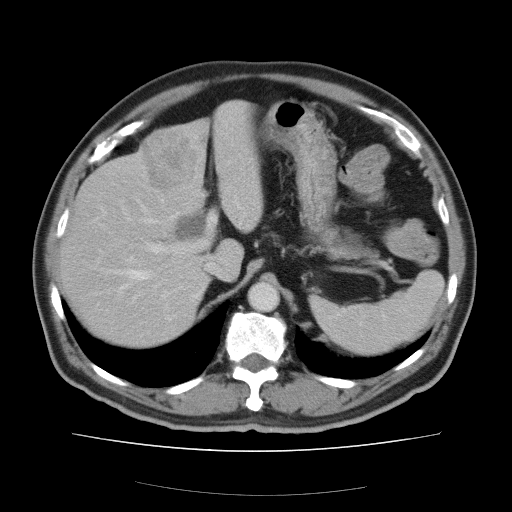
512x512; CT; Liver
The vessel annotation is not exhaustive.
Segmented structures:
• liver tumor: (141, 133, 195, 187)
• hepatic vessel: (146, 219, 152, 221), (118, 286, 122, 292), (208, 215, 214, 226), (129, 257, 132, 260), (171, 215, 174, 217), (150, 285, 156, 286), (114, 270, 118, 272), (144, 241, 206, 256), (125, 269, 147, 278)